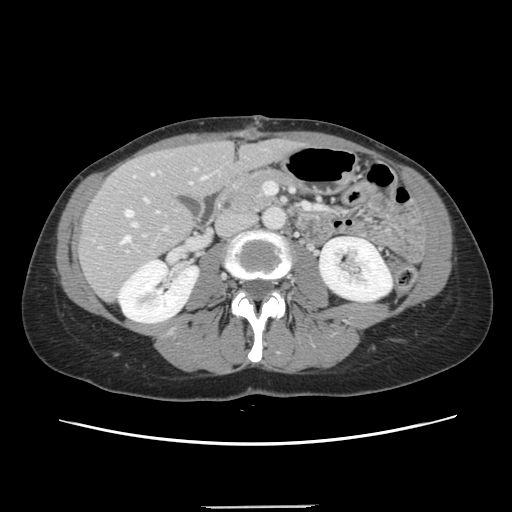

Computed tomography, Abdomen

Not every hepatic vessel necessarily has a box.
8 hepatic vessel regions are bounded by [x1=201, y1=176, x2=206, y2=178], [x1=193, y1=168, x2=195, y2=169], [x1=156, y1=211, x2=158, y2=212], [x1=125, y1=210, x2=132, y2=216], [x1=164, y1=227, x2=166, y2=229], [x1=132, y1=223, x2=136, y2=226], [x1=144, y1=198, x2=148, y2=202], [x1=120, y1=236, x2=130, y2=243].